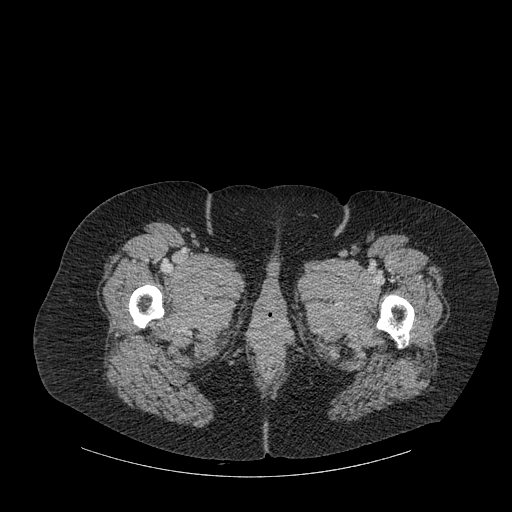 CT image; Image size 512x512
2 bone regions appear at [129,285,163,327], [377,295,414,347].